CT scan slice, Image size 512x512, Slice 31/101 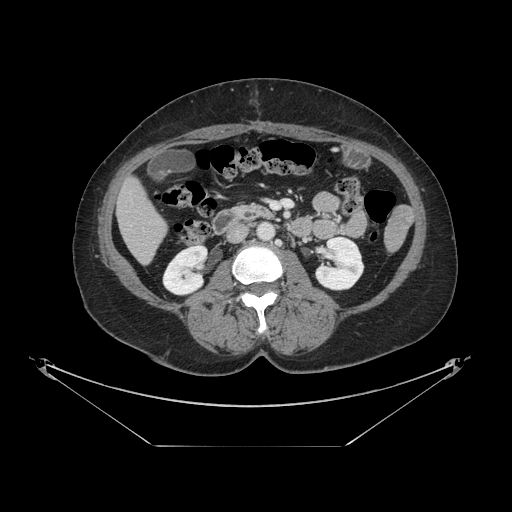
<segmentation>
  <pancreas>box(251, 206, 272, 217)</pancreas>
</segmentation>